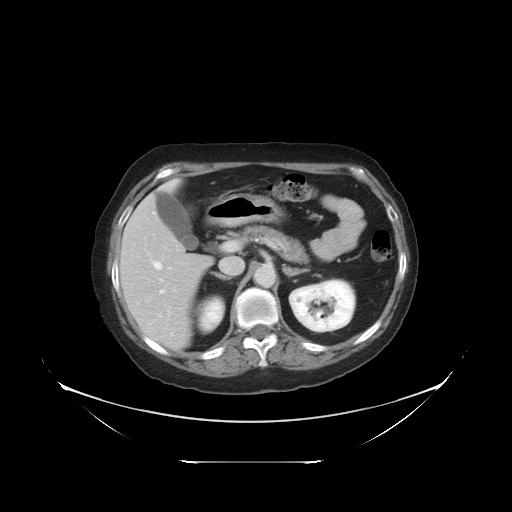

Abdomen. CT slice.

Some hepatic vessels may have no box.
{
  "hepatic_vessel": [
    "(x1=160, y1=290, x2=163, y2=292)",
    "(x1=168, y1=307, x2=170, y2=311)",
    "(x1=152, y1=261, x2=161, y2=269)",
    "(x1=160, y1=279, x2=162, y2=281)",
    "(x1=169, y1=267, x2=170, y2=268)",
    "(x1=171, y1=334, x2=172, y2=335)",
    "(x1=220, y1=256, x2=243, y2=273)",
    "(x1=158, y1=314, x2=161, y2=316)"
  ]
}